Magnetic resonance | Image width 32 mm 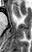 The anterior hippocampus appears at (left=13, top=5, right=20, bottom=16).